Image width 400 mm, CT scan slice, Abdomen
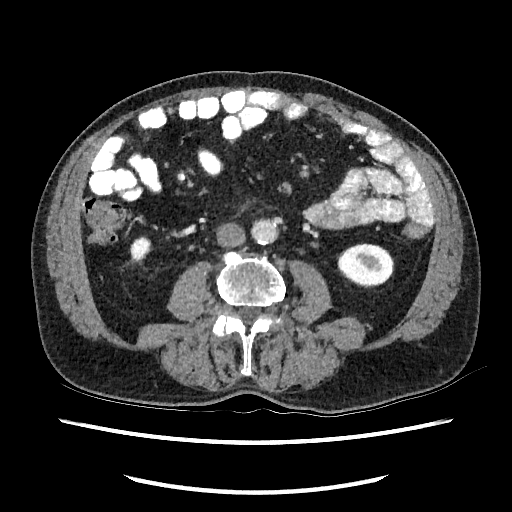 kidney:
  - bbox(130, 237, 150, 261)
  - bbox(338, 244, 393, 286)